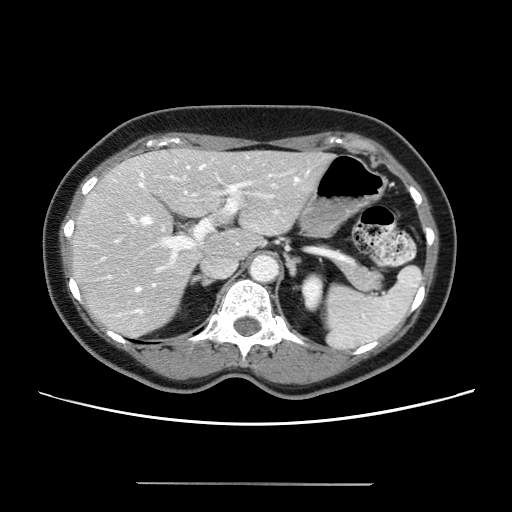
CT

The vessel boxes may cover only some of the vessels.
Hepatic vessel at box(139, 183, 142, 185); box(165, 236, 192, 252); box(195, 221, 211, 237); box(295, 179, 297, 180); box(136, 288, 139, 290); box(142, 217, 150, 223); box(227, 199, 236, 212); box(232, 185, 238, 190).